Liver, CT scan slice, Slice 71 of 75
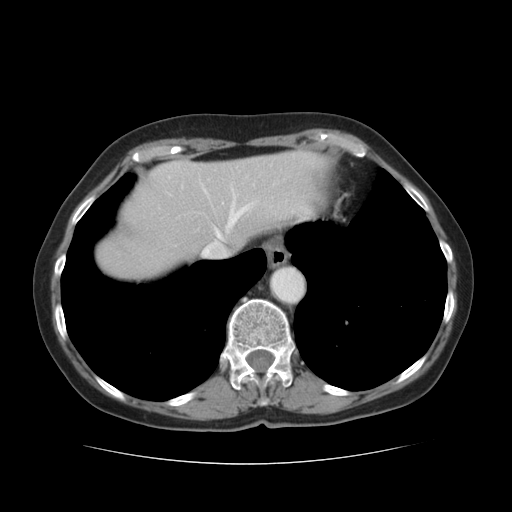
Segmented structures:
- liver: bbox(97, 150, 333, 276)
- lung: bbox(287, 168, 446, 390); bbox(61, 173, 266, 401)
- bone: bbox(166, 392, 198, 405); bbox(359, 145, 366, 155); bbox(55, 304, 66, 339); bbox(444, 290, 453, 322); bbox(55, 254, 65, 277); bbox(70, 194, 95, 228); bbox(220, 298, 294, 405); bbox(404, 182, 429, 211); bbox(440, 240, 452, 262); bbox(319, 384, 350, 395); bbox(394, 356, 425, 384); bbox(95, 376, 125, 400)